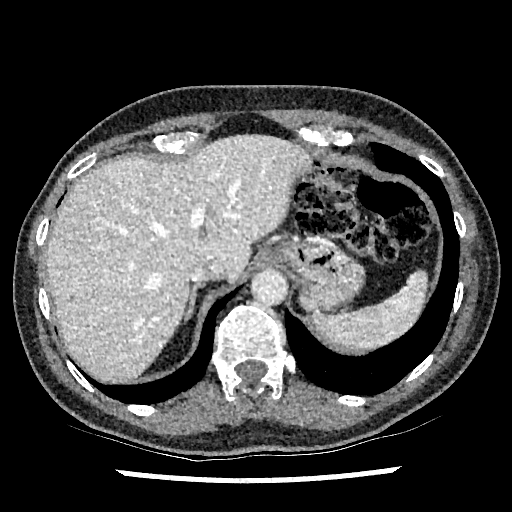 CT slice. Abdomen.
Liver — <box>47,135,309,381</box>.